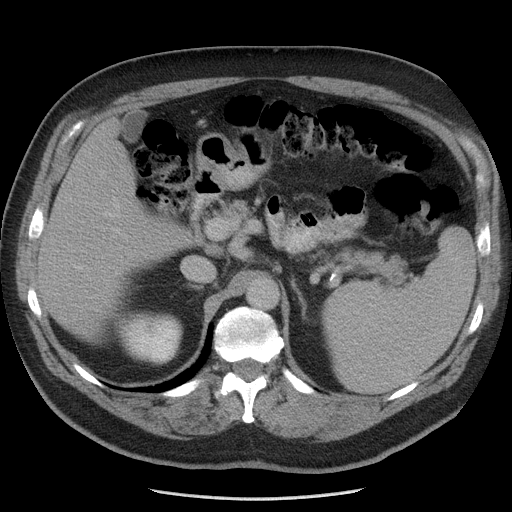 Computed tomography
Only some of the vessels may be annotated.
hepatic vessel: box=[104, 211, 117, 216]; box=[111, 228, 119, 233]; box=[91, 216, 93, 220]